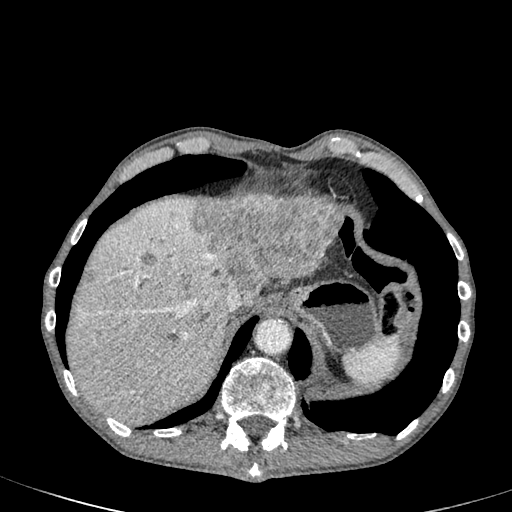
CT image
Findings:
- liver: (left=270, top=276, right=302, bottom=280), (left=68, top=199, right=237, bottom=423), (left=321, top=241, right=331, bottom=262)
- hepatic lesion: (left=85, top=270, right=94, bottom=282), (left=142, top=252, right=155, bottom=265), (left=194, top=195, right=342, bottom=307), (left=180, top=276, right=188, bottom=287)